Brain
FLAIR MRI.
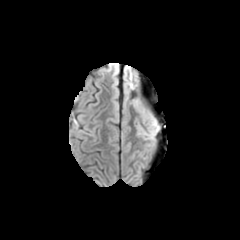
T1-weighted MR.
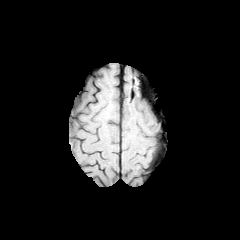
Post-contrast T1-weighted MR.
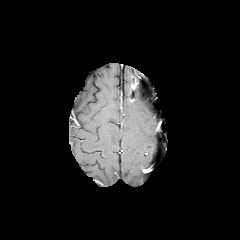
T2-weighted magnetic resonance.
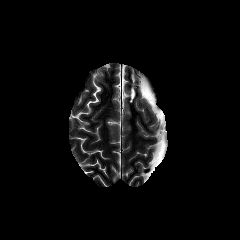
Annotated regions:
* edema: (left=124, top=78, right=131, bottom=93), (left=142, top=108, right=149, bottom=123), (left=142, top=118, right=157, bottom=139)